CT scan slice. Slice 132 of 216. Abdomen.
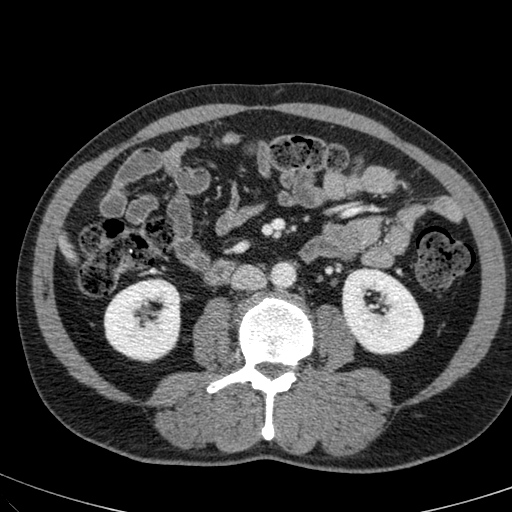
2 kidney regions appear at [343, 270, 421, 352], [105, 280, 178, 359].